CT image. 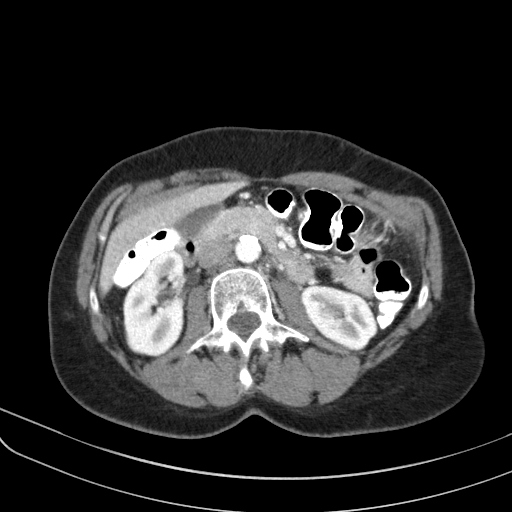 Pancreas = 193,206,277,271.